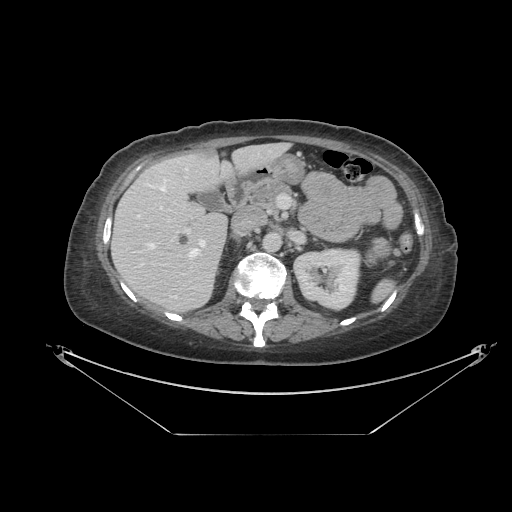

CT slice. Abdomen. 512x512 px.
Segmented structures:
• pancreatic tumor: [363,238,393,268]
• pancreas: [248,180,289,214]